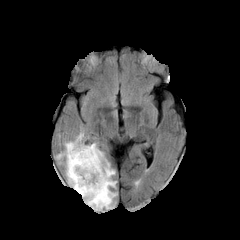
FLAIR magnetic resonance.
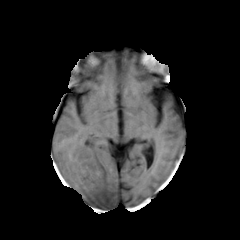
T1-weighted magnetic resonance.
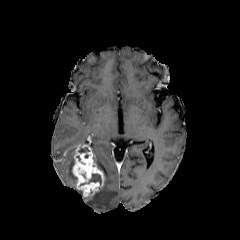
Post-contrast T1-weighted magnetic resonance.
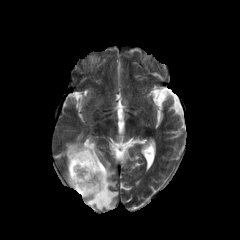
Same slice, T2-weighted MR image.
Head
edema: 84:137:117:210, 55:132:88:185 | enhancing tumor: 70:136:105:201 | non-enhancing tumor core: 90:174:100:181, 96:160:107:180